Slice 16/34 | Field of view 35 mm wide, 1.00 mm slice spacing | Medial temporal lobe | MRI slice 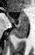

The posterior hippocampus is located at l=13, t=23, r=28, b=38. 2 anterior hippocampus regions are located at l=7, t=14, r=14, b=22; l=18, t=12, r=28, b=22.